CT image; Slice 10 of 46; Abdomen; 512x512 px

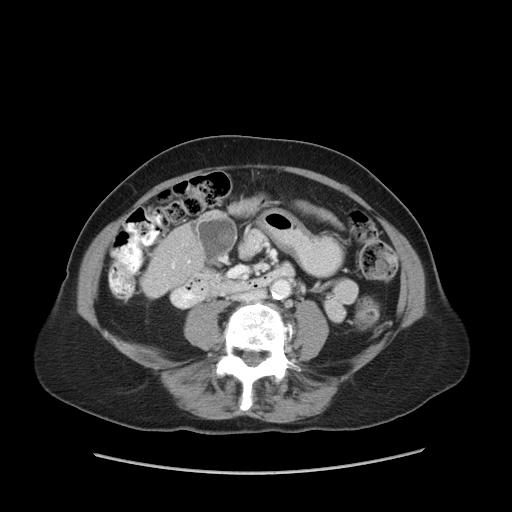

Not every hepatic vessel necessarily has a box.
Annotated regions:
- hepatic vessel: left=172, top=264, right=174, bottom=267